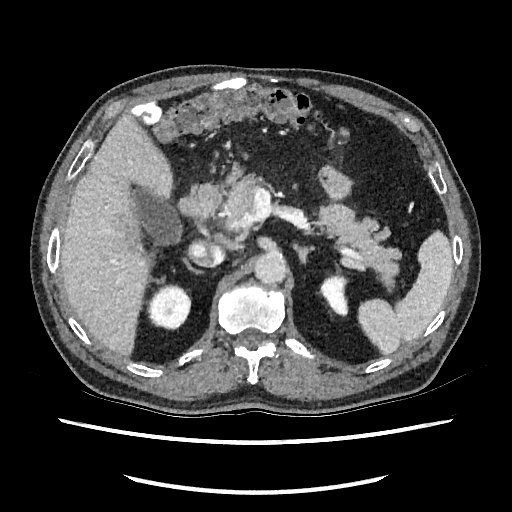

Liver | 512x512 | CT image
Findings:
• liver lesion: region(128, 227, 148, 264)
• liver: region(64, 116, 171, 353)
• kidney: region(148, 285, 190, 329); region(325, 275, 347, 315)